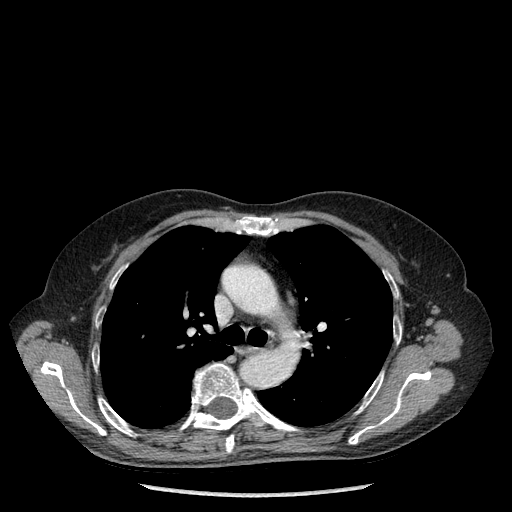
Image size 512x512 | Computed tomography
Lung: [258, 225, 392, 426], [100, 226, 266, 428].
Bone: [383, 270, 398, 297], [40, 361, 106, 435], [92, 350, 99, 370], [110, 267, 122, 289], [348, 371, 431, 444], [95, 311, 101, 326], [393, 316, 401, 344], [225, 434, 234, 452], [356, 371, 383, 413], [98, 397, 137, 436], [167, 363, 298, 436], [233, 216, 279, 235].